Image size 240x240; Head
FLAIR MRI.
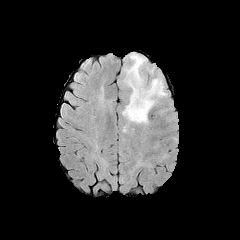
T1-weighted MRI.
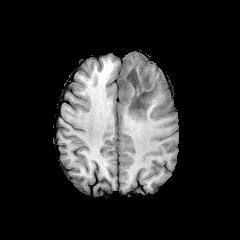
Post-contrast T1-weighted MR image.
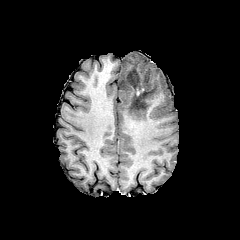
T2-weighted MRI.
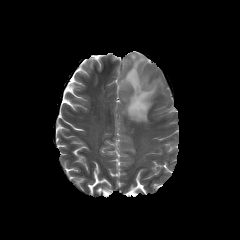
non-enhancing tumor core: [126, 70, 150, 109] | edema: [120, 53, 166, 123]